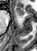
MR image; Hippocampus
Anterior hippocampus at [14,6,23,17].